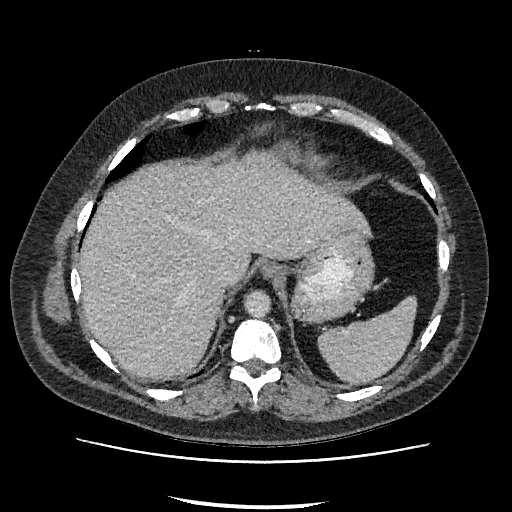
CT

The liver is at [x1=80, y1=157, x2=369, y2=377].